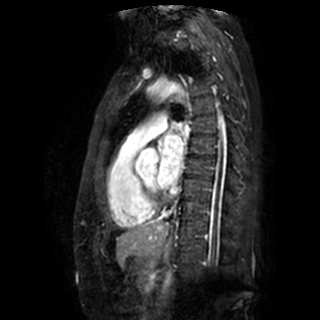
Cardiac; Magnetic resonance
left atrium: <bbox>158, 134, 183, 187</bbox>